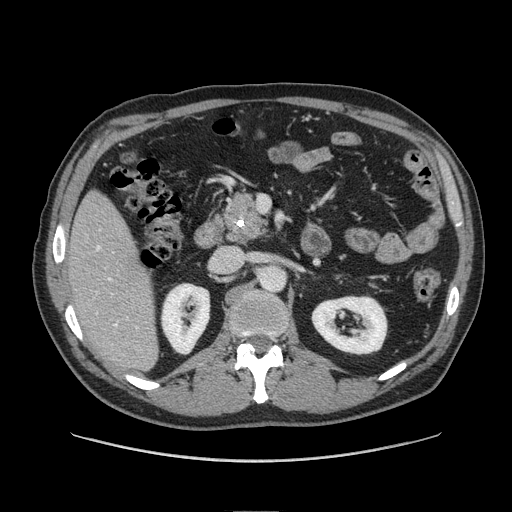
Image size 512x512. Abdomen. CT slice. pancreas:
  - 361,279,391,296
  - 221,187,272,246